FLAIR magnetic resonance.
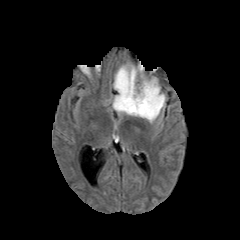
T1-weighted MRI.
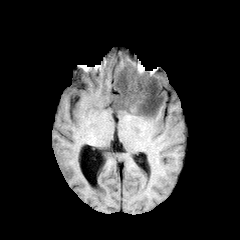
Post-contrast T1-weighted magnetic resonance.
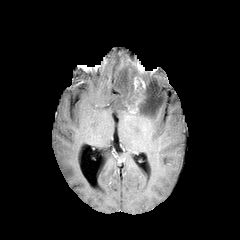
T2-weighted magnetic resonance.
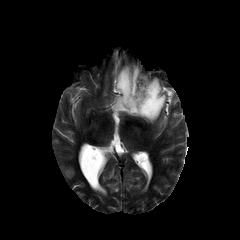
Image size 240x240
Enhancing tumor at (129, 101, 137, 113), (134, 77, 145, 91).
Non-enhancing tumor core at (124, 83, 141, 111), (147, 92, 157, 109).
Edema at (110, 62, 167, 127).